CT slice.

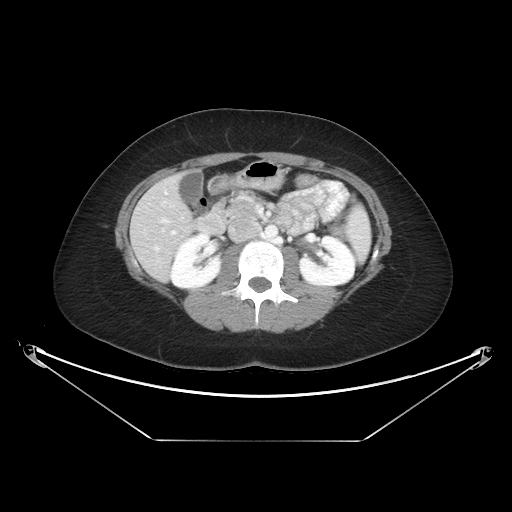
Pancreas: bounding box x1=224, y1=199, x2=257, y2=222.